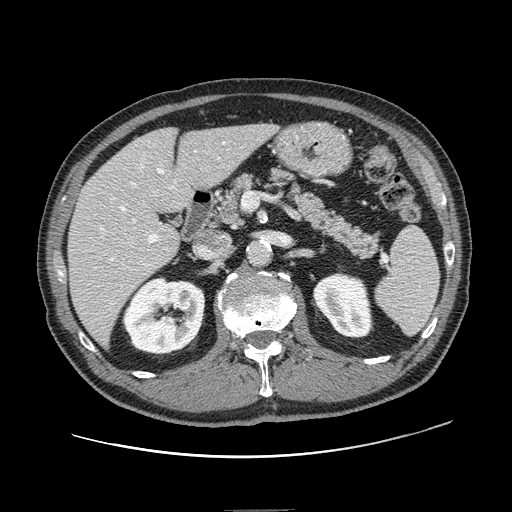

CT slice, Abdomen

pancreas:
  - box(212, 168, 378, 259)